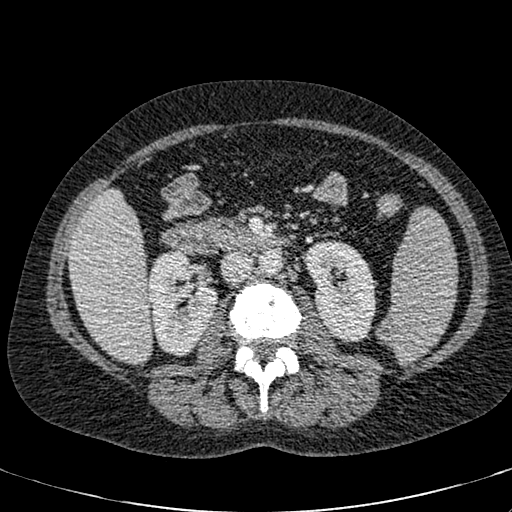 Computed tomography
2 kidney regions are bounded by rect(305, 242, 374, 340); rect(148, 250, 217, 355). The liver is located at rect(69, 191, 150, 361).